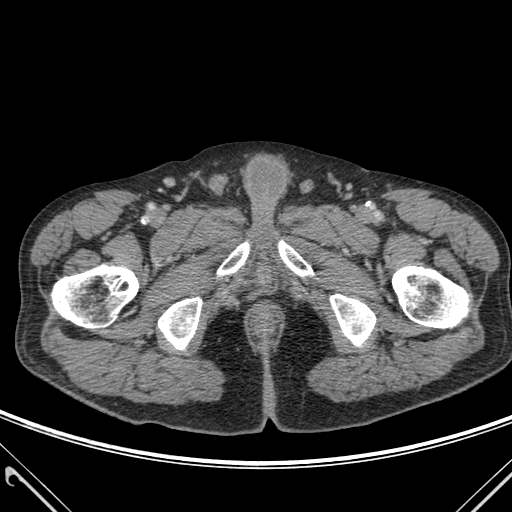

Image size 512x512, CT slice

6 bone regions appear at bbox(392, 266, 468, 327); bbox(330, 294, 375, 345); bbox(158, 297, 201, 349); bbox(217, 242, 249, 275); bbox(51, 265, 138, 327); bbox(278, 241, 313, 276).